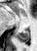
Image size 37x51; Hippocampus; MRI
<segmentation>
  <posterior_hippocampus>(16,31,28,41)</posterior_hippocampus>
</segmentation>